Image size 512x512, Liver, CT scan slice, Slice index 100

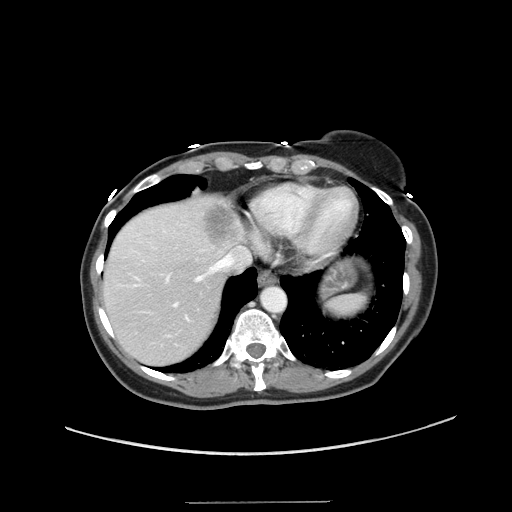

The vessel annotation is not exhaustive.
Hepatic vessel: bounding box <bbox>175, 303, 177, 305</bbox>, <bbox>167, 276, 169, 279</bbox>, <bbox>196, 276, 202, 279</bbox>, <bbox>210, 247, 211, 249</bbox>, <bbox>209, 246, 249, 273</bbox>, <bbox>186, 316, 187, 318</bbox>.
Liver tumor: bounding box <bbox>200, 200, 242, 250</bbox>.